Slice 275 of 771 | CT image

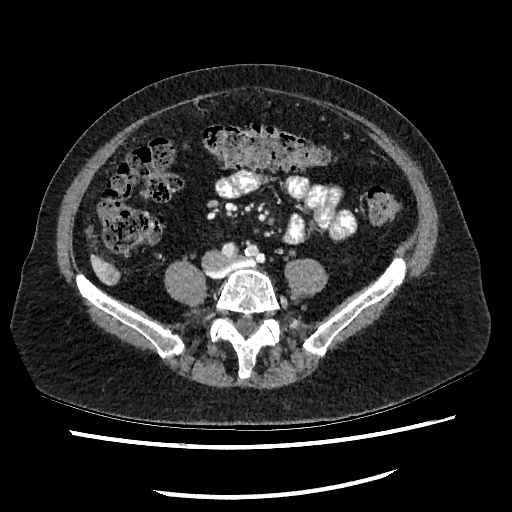

The hepatic lesion appears at left=106, top=269, right=116, bottom=280. The liver is at left=91, top=256, right=115, bottom=283.